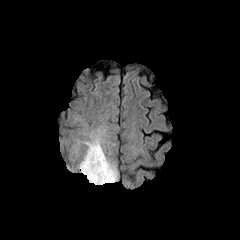
FLAIR magnetic resonance.
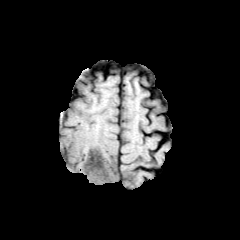
T1-weighted MRI of the same slice.
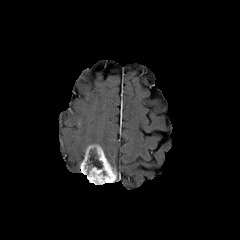
Post-contrast T1-weighted MR.
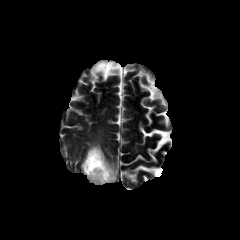
T2-weighted magnetic resonance of the same slice.
Head. 240x240 px.
The non-enhancing tumor core appears at box(86, 150, 102, 168). The edema lies within box(71, 124, 119, 180). The enhancing tumor is at box(80, 145, 116, 184).